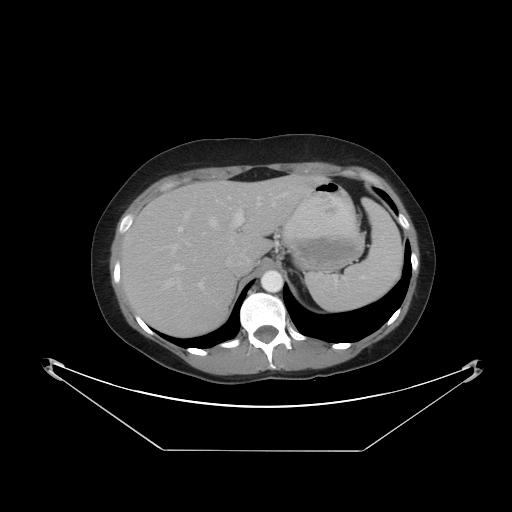
Liver | CT slice
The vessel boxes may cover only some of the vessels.
Segmented structures:
- liver tumor: rect(305, 178, 316, 189)
- hepatic vessel: rect(257, 203, 260, 205); rect(199, 282, 203, 288); rect(184, 211, 190, 219); rect(173, 265, 183, 270); rect(271, 202, 274, 206); rect(210, 217, 216, 226); rect(184, 240, 189, 244); rect(226, 260, 228, 265); rect(226, 236, 247, 266); rect(232, 210, 243, 226); rect(164, 244, 177, 253); rect(162, 279, 180, 289); rect(279, 192, 287, 196); rect(177, 227, 182, 231)